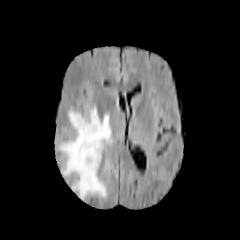
FLAIR MRI.
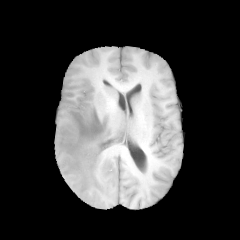
T1-weighted MR image.
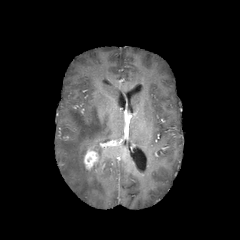
Same slice, post-contrast T1-weighted magnetic resonance.
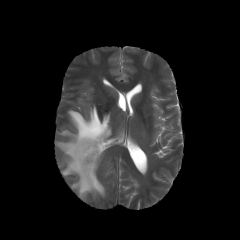
T2-weighted MR image.
Brain | 240x240
<segmentation>
  <edema>(57,107,111,199)</edema>
  <enhancing_tumor>(84,149,98,168)</enhancing_tumor>
</segmentation>